Image size 240x240. Slice 78 of 155.
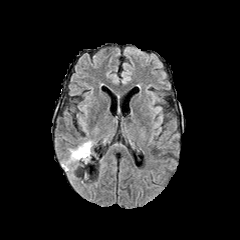
FLAIR MR.
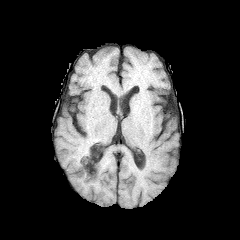
T1-weighted MRI.
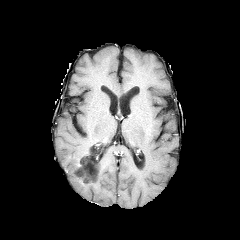
Post-contrast T1-weighted magnetic resonance of the same slice.
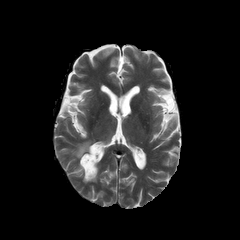
Same slice, T2-weighted MR.
The edema appears at {"x1": 62, "y1": 140, "x2": 97, "y2": 171}. The non-enhancing tumor core is bounded by {"x1": 77, "y1": 144, "x2": 92, "y2": 165}.